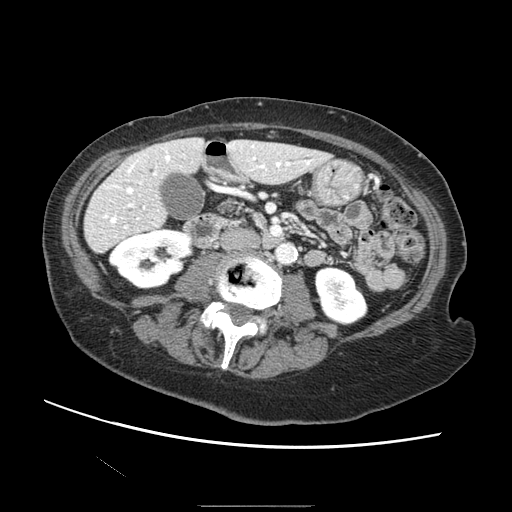 CT slice, Abdomen
pancreas:
  - {"x1": 222, "y1": 201, "x2": 248, "y2": 215}